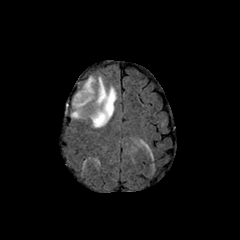
FLAIR MRI.
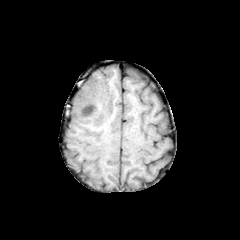
T1-weighted MRI of the same slice.
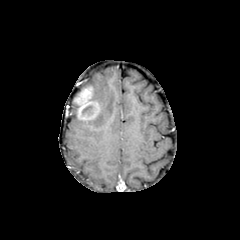
Post-contrast T1-weighted magnetic resonance of the same slice.
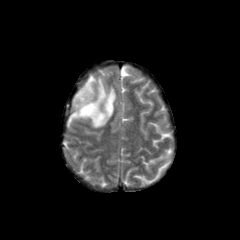
T2-weighted MR image of the same slice.
Head
<segmentation>
  <enhancing_tumor>x1=73 y1=86 x2=98 y2=118</enhancing_tumor>
  <non-enhancing_tumor_core>x1=82 y1=105 x2=93 y2=113</non-enhancing_tumor_core>
  <edema>x1=71 y1=103 x2=82 y2=119, x1=82 y1=76 x2=116 y2=127</edema>
</segmentation>